Slice 34/50, CT slice, 512x512
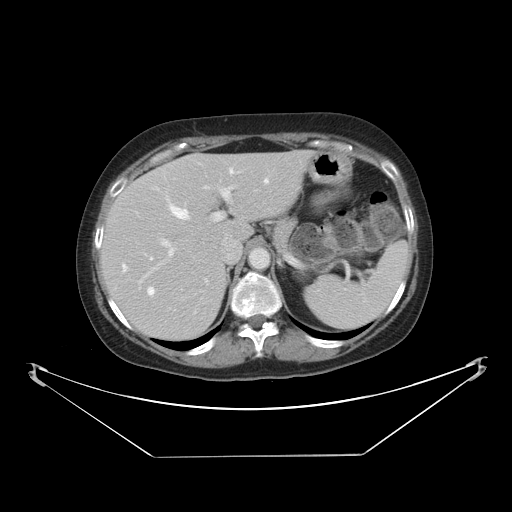

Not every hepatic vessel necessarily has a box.
Hepatic vessel: bounding box 222,187,232,198; 213,213,222,220; 264,179,267,182; 168,249,173,255; 169,206,188,219; 150,257,152,259; 230,169,232,173; 122,264,126,271; 147,287,153,294; 204,186,206,188; 162,239,169,245.